512x512 | CT scan slice 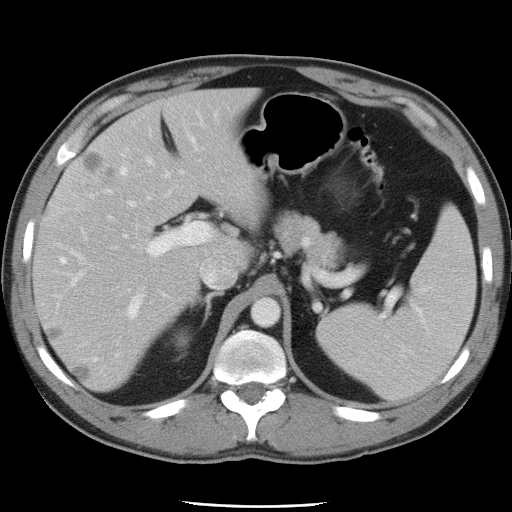

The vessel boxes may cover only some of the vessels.
Hepatic vessel: 128 201 135 206, 94 358 95 360, 146 222 212 256, 124 235 126 236, 126 293 143 319, 106 189 111 192, 70 272 83 285, 121 167 125 173, 147 159 149 161, 70 250 83 259, 61 258 67 263, 200 264 228 287, 192 139 193 140.